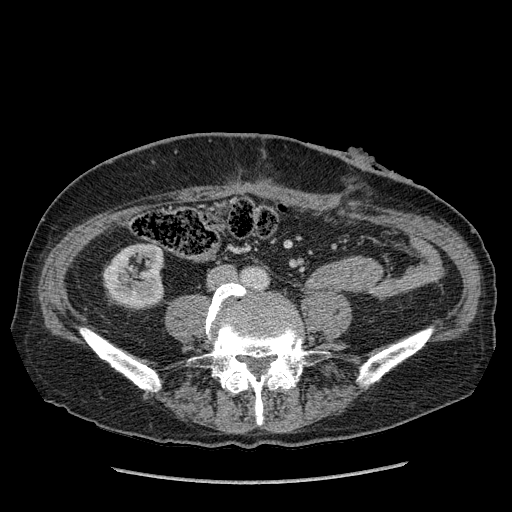

CT
• kidney: 104:244:162:307